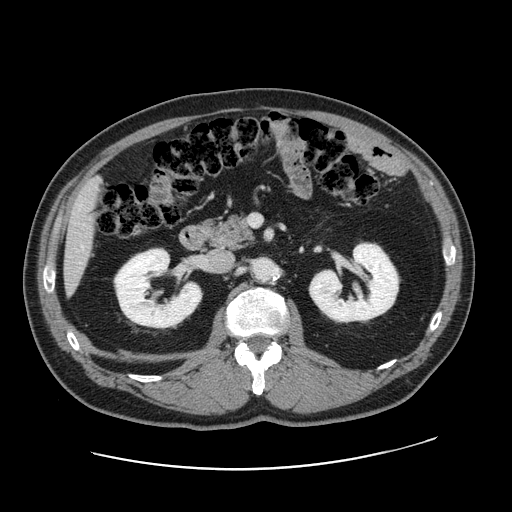
CT image, Abdomen
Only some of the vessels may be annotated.
<segmentation>
  <hepatic_vessel>{"x1": 67, "y1": 285, "x2": 72, "y2": 290}, {"x1": 86, "y1": 206, "x2": 89, "y2": 208}, {"x1": 91, "y1": 178, "x2": 98, "y2": 188}, {"x1": 89, "y1": 216, "x2": 92, "y2": 217}</hepatic_vessel>
</segmentation>